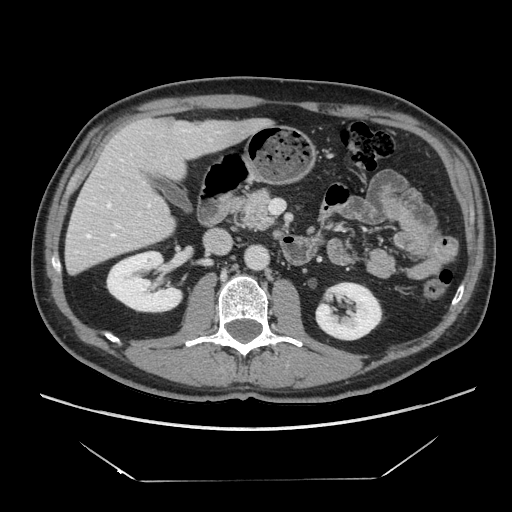
512x512; CT
<segmentation>
  <pancreas>(240, 190, 272, 229)</pancreas>
</segmentation>